FLAIR MR image.
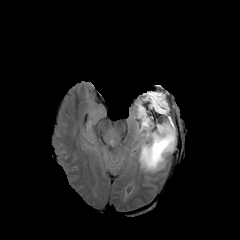
T1-weighted MR.
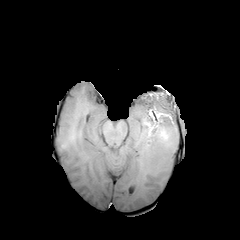
Post-contrast T1-weighted magnetic resonance.
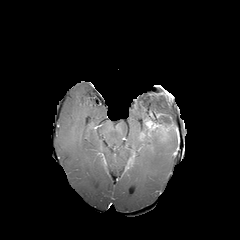
T2-weighted MR image.
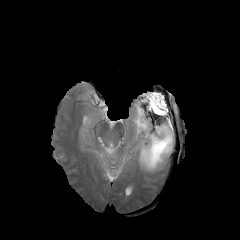
Head.
Non-enhancing tumor core = x1=158, y1=125, x2=171, y2=141; x1=139, y1=110, x2=161, y2=140.
Edema = x1=99, y1=148, x2=115, y2=162; x1=122, y1=91, x2=175, y2=173.